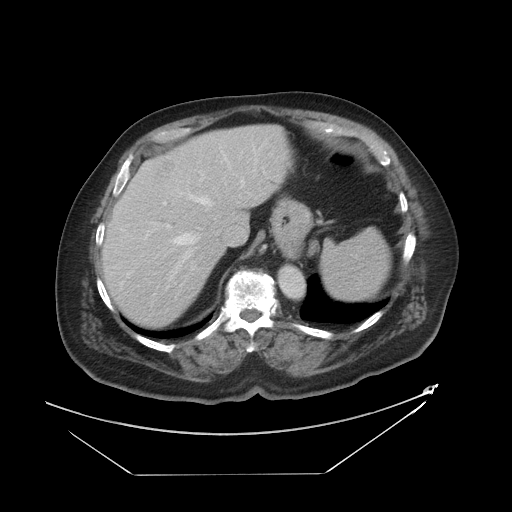

CT image
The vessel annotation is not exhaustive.
<segmentation>
  <liver_tumor>[155, 156, 177, 182]</liver_tumor>
  <hepatic_vessel>[191, 195, 211, 205], [186, 233, 199, 247], [216, 160, 219, 162], [203, 168, 210, 178]</hepatic_vessel>
</segmentation>